CT image
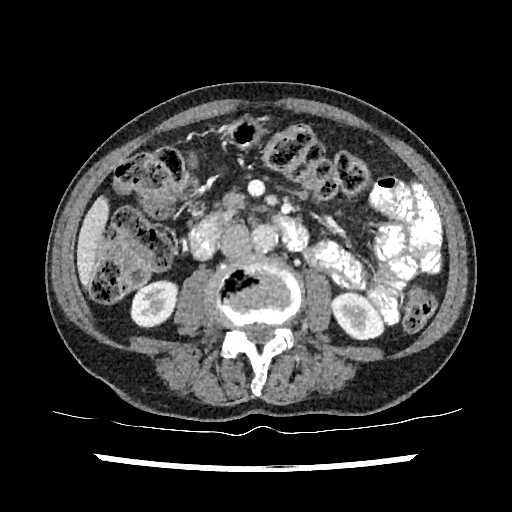

2 kidney regions appear at <bbox>132, 283, 175, 325</bbox>, <bbox>333, 294, 382, 338</bbox>. The liver is located at <bbox>78, 199, 106, 279</bbox>.